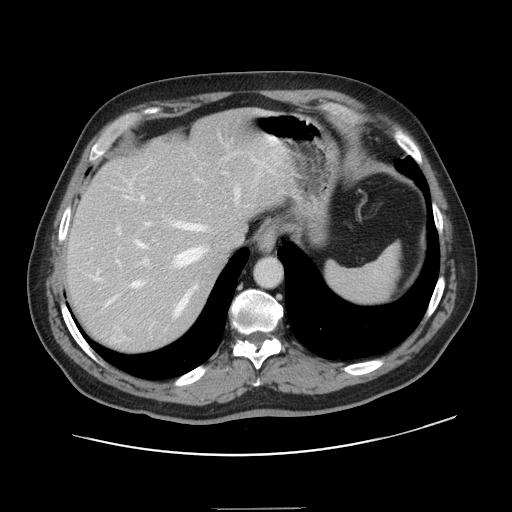
CT. Liver. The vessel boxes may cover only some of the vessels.
Hepatic vessel at 95 271 98 276, 176 247 205 265, 130 282 140 287, 236 188 238 200, 143 258 148 263, 137 242 146 247, 175 285 197 314, 176 222 204 230, 253 159 262 163, 145 223 148 225, 105 298 113 306, 140 196 144 199, 124 196 127 197, 116 227 120 234, 117 260 118 262.